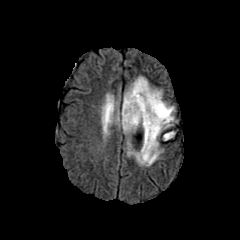
FLAIR MRI.
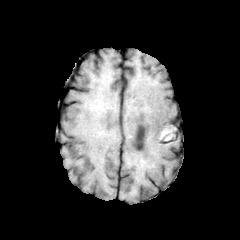
T1-weighted MRI.
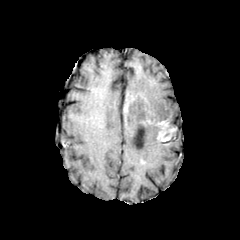
Post-contrast T1-weighted MR image.
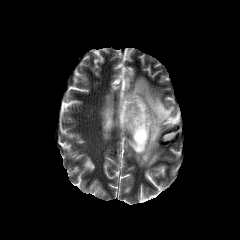
T2-weighted MR of the same slice.
2 edema regions are located at (117,77,178,165), (103,96,114,126). 3 non-enhancing tumor core regions are bounded by (140,118,150,140), (151,119,172,140), (121,93,140,125).